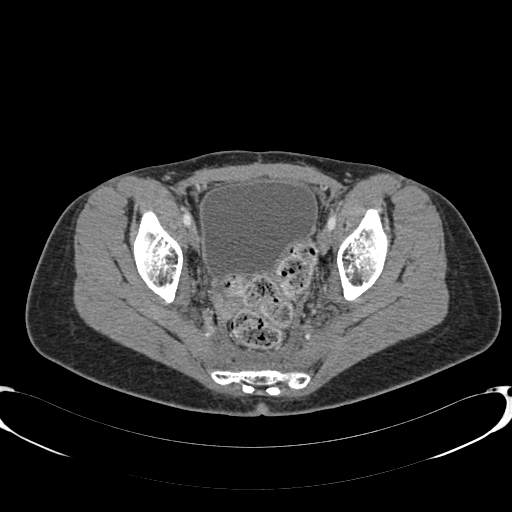

Image size 512x512, CT
Urinary bladder: bounding box bbox(202, 182, 315, 276).